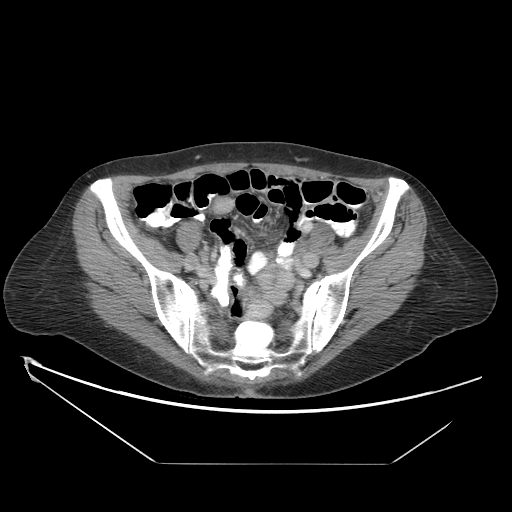

Image size 512x512 | CT image
The colon tumor is at (163, 205, 170, 219).